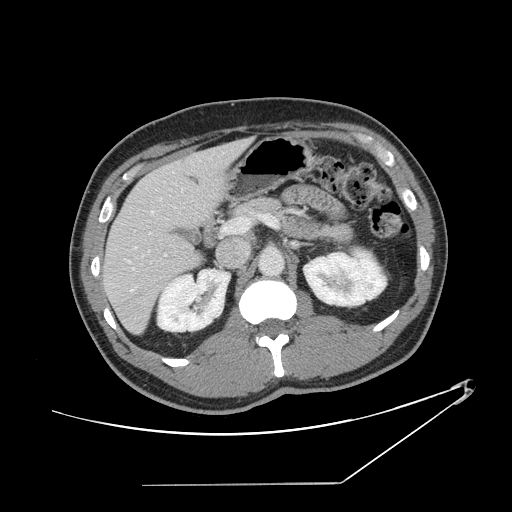 CT scan slice

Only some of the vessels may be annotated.
hepatic vessel: bbox(173, 183, 175, 184); bbox(142, 255, 143, 256); bbox(164, 253, 166, 255); bbox(134, 247, 136, 248); bbox(160, 198, 161, 200); bbox(128, 261, 130, 263); bbox(131, 289, 134, 291)